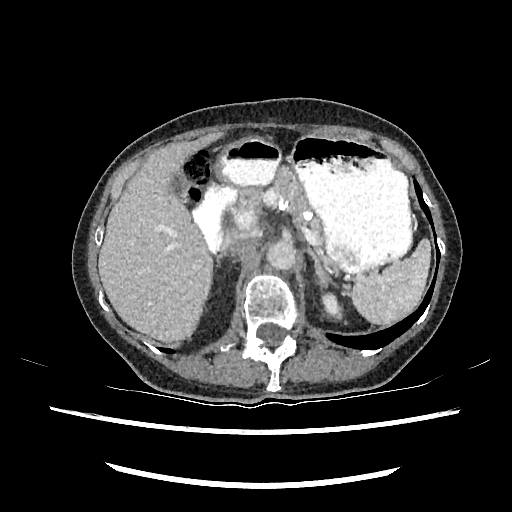
512x512 px, Liver, Computed tomography
Kidney: bounding box 325 297 336 312.
Liver: bounding box 99 132 222 340.